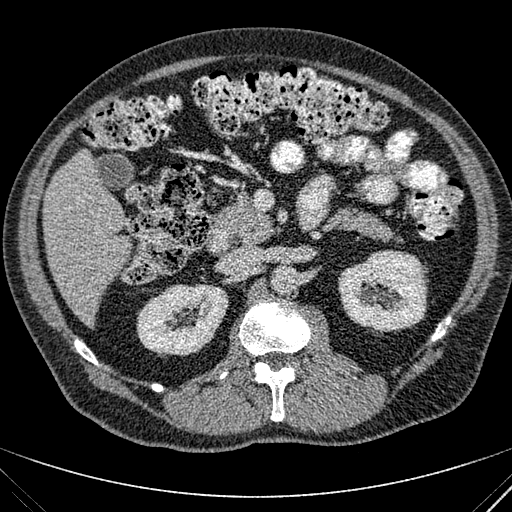

Abdomen. CT image.

2 kidney regions are located at box(338, 251, 425, 331); box(137, 285, 227, 354). The liver is located at box(44, 151, 132, 325).